Computed tomography. Chest. Slice 500 of 588.
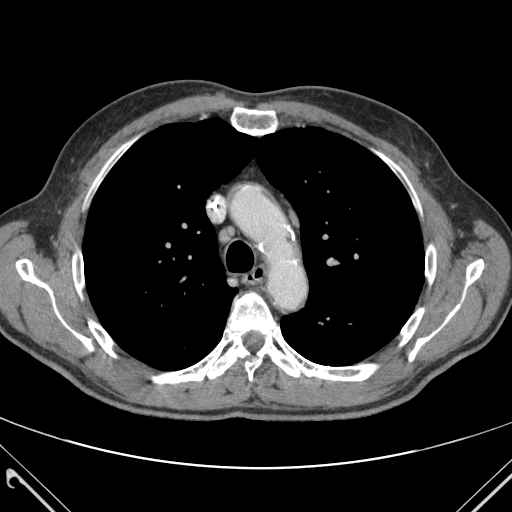
Bone at <bbox>400, 308, 423, 345</bbox>, <bbox>88, 321, 115, 356</bbox>, <bbox>377, 152, 420, 210</bbox>, <bbox>153, 293, 376, 383</bbox>, <bbox>16, 259, 93, 350</bbox>, <bbox>72, 253, 84, 296</bbox>, <bbox>425, 245, 435, 283</bbox>, <bbox>89, 141, 132, 193</bbox>, <bbox>409, 259, 483, 361</bbox>, <bbox>231, 107, 277, 135</bbox>.
Lung at <bbox>83, 119, 424, 370</bbox>.